Slice 82/155, Brain
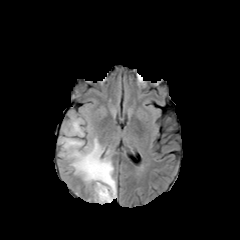
FLAIR MR image.
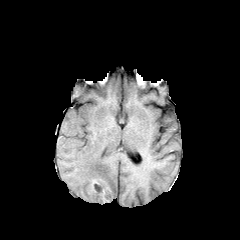
Same slice, T1-weighted MR.
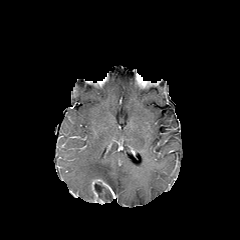
Post-contrast T1-weighted MR image.
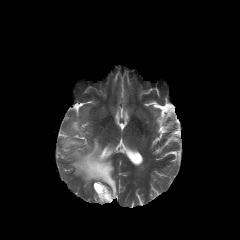
T2-weighted magnetic resonance.
The edema appears at (58,117,117,200). The non-enhancing tumor core is located at (94,180,112,200). The enhancing tumor is at (102,182,116,198).